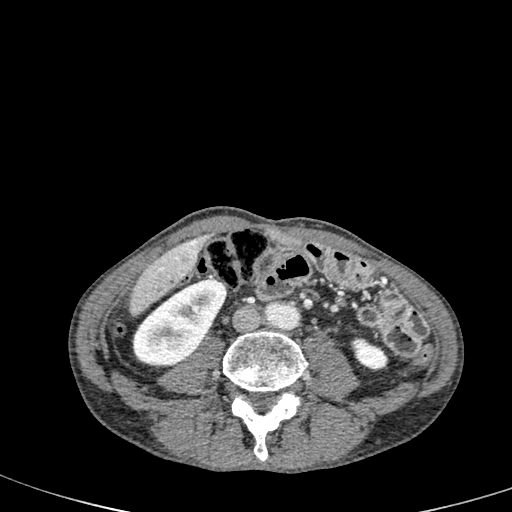 CT

Kidney: rect(134, 280, 224, 364); rect(353, 340, 386, 368).
Liver: rect(128, 235, 210, 315).